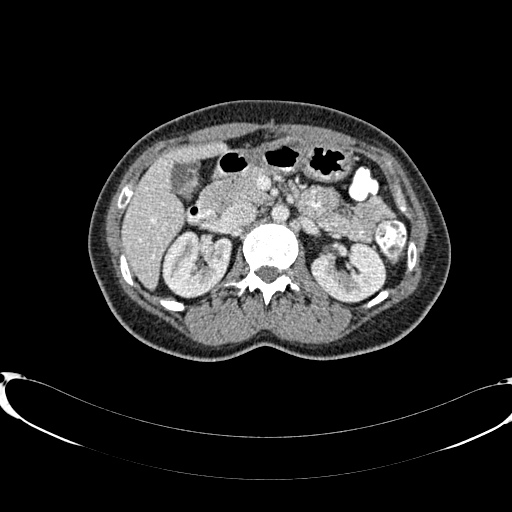

Abdomen | CT scan slice
2 kidney regions are bounded by box(164, 233, 230, 296); box(312, 245, 384, 300). The liver lies within box(122, 143, 225, 288).